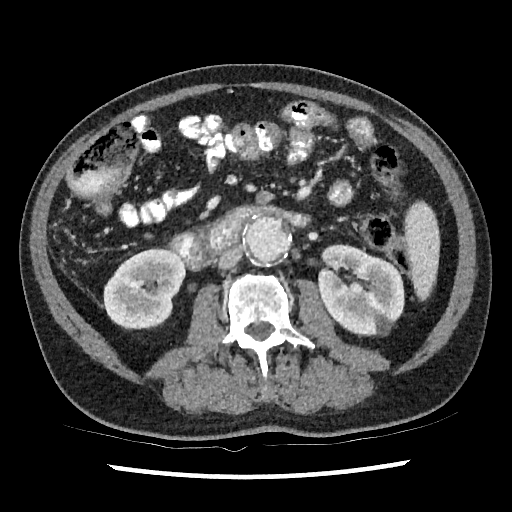

Abdomen; CT slice
2 kidney regions are located at left=104, top=250, right=185, bottom=328; left=319, top=245, right=403, bottom=334.